CT, Slice index 92, Pelvis, Field of view 348 mm wide, 0.80 mm slice spacing, 512x512 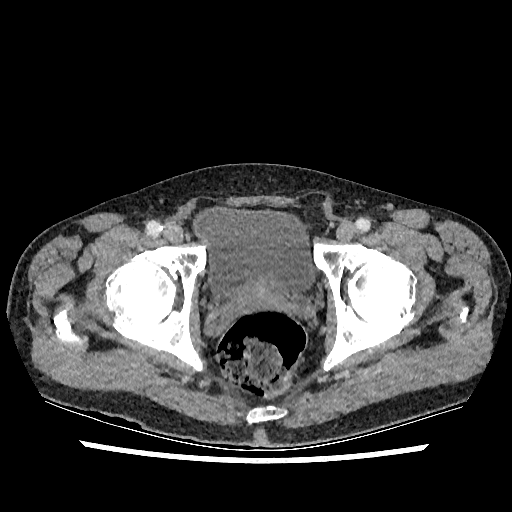

Annotated regions:
- urinary bladder: x1=195 y1=204 x2=317 y2=326